240x240 px.
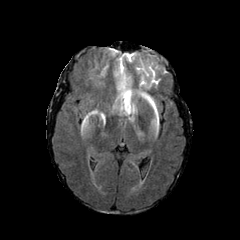
FLAIR MRI.
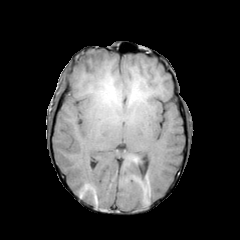
T1-weighted MR image.
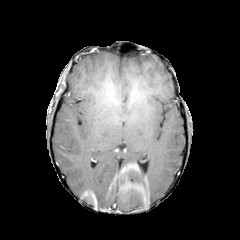
Post-contrast T1-weighted MR image.
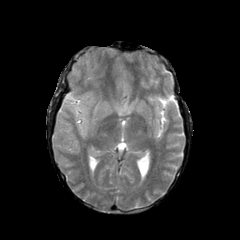
T2-weighted MRI.
3 edema regions are bounded by bbox=[81, 109, 97, 130]; bbox=[124, 90, 131, 107]; bbox=[148, 97, 157, 115].